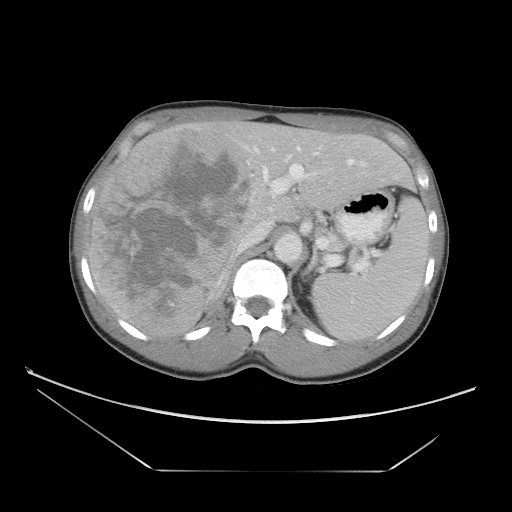 Computed tomography

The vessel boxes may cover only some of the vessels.
hepatic vessel: (290,165,301,177), (286,155,291,160), (273,183,284,192), (271,148,274,151), (264,169,267,178) | liver tumor: (89,123,261,335)